Image width 240 mm | Head | Slice 52 of 155
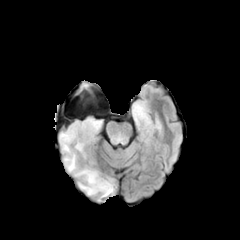
FLAIR MR image.
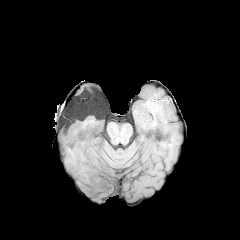
T1-weighted MR image of the same slice.
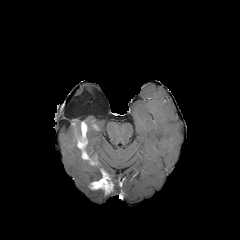
Post-contrast T1-weighted MR.
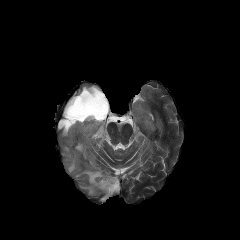
T2-weighted MRI of the same slice.
Annotated regions:
* enhancing tumor: [x1=90, y1=173, x2=113, y2=193], [x1=77, y1=121, x2=89, y2=158]
* non-enhancing tumor core: [x1=90, y1=170, x2=106, y2=182], [x1=68, y1=118, x2=84, y2=147], [x1=84, y1=124, x2=97, y2=151], [x1=84, y1=154, x2=96, y2=167]
* edema: [x1=74, y1=112, x2=102, y2=128], [x1=60, y1=126, x2=110, y2=197], [x1=133, y1=100, x2=146, y2=119]